FLAIR MR image.
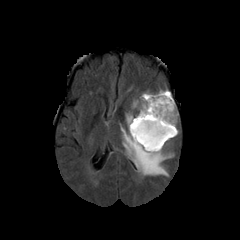
T1-weighted magnetic resonance.
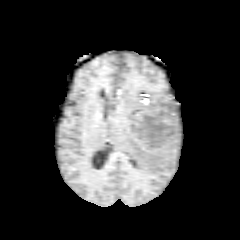
Post-contrast T1-weighted magnetic resonance.
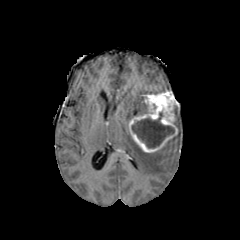
T2-weighted MR image.
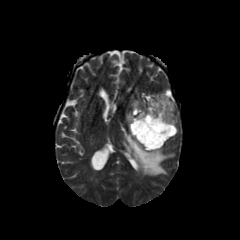
Image size 240x240
edema: rect(121, 126, 173, 176); rect(132, 96, 147, 113) | non-enhancing tumor core: rect(132, 113, 174, 148) | enhancing tumor: rect(128, 90, 178, 153)